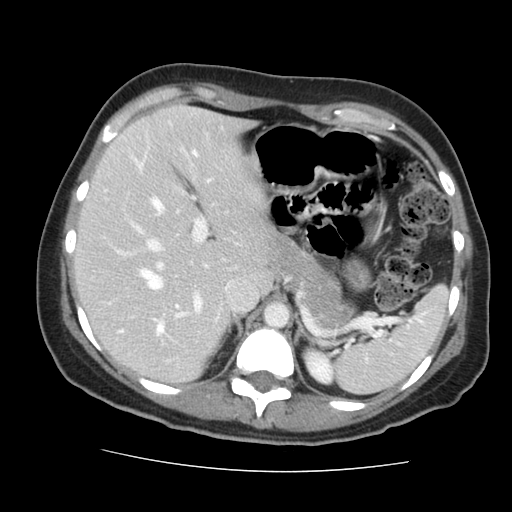
CT scan slice | Abdomen | Image size 512x512

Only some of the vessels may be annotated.
11 hepatic vessel regions are located at <bbox>176, 312, 184, 316</bbox>, <bbox>157, 263, 161, 268</bbox>, <bbox>176, 305, 177, 307</bbox>, <bbox>194, 295, 200, 310</bbox>, <bbox>134, 226, 140, 231</bbox>, <bbox>147, 240, 159, 250</bbox>, <bbox>157, 323, 162, 333</bbox>, <bbox>192, 151, 195, 155</bbox>, <bbox>141, 270, 161, 288</bbox>, <bbox>193, 220, 205, 240</bbox>, <bbox>118, 331, 121, 332</bbox>.